CT image | Abdomen | Slice index 28
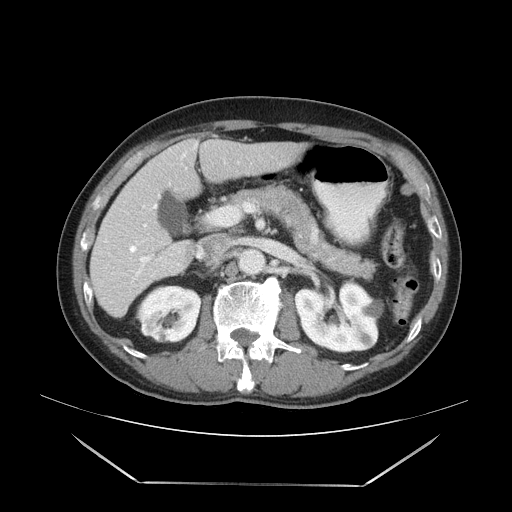 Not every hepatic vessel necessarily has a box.
Hepatic vessel = 136, 256, 152, 275; 199, 255, 202, 256.
Liver tumor = 182, 242, 196, 264.